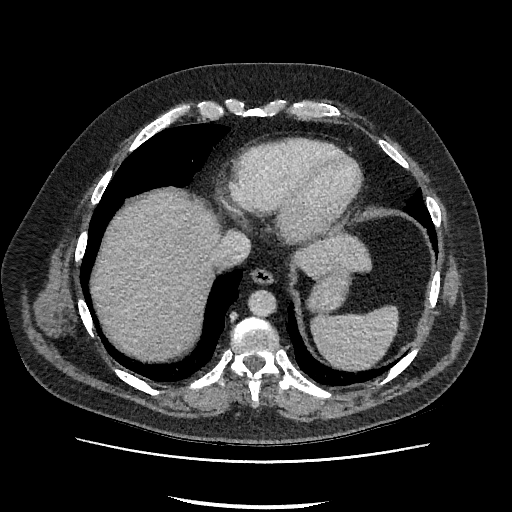

CT slice
2 liver regions appear at bbox=[92, 192, 220, 358]; bbox=[295, 237, 371, 278].